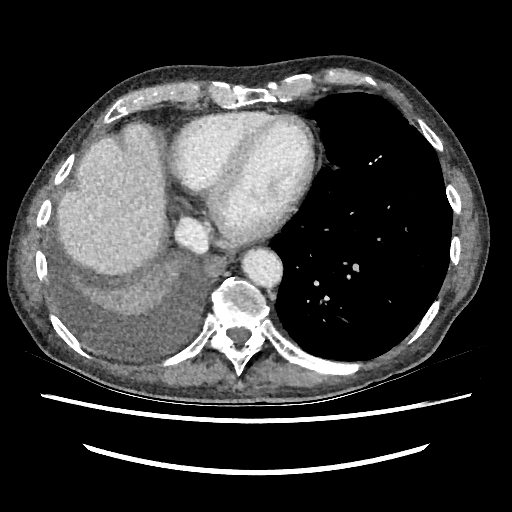 CT slice. 512x512 px.

liver:
  - left=58, top=124, right=165, bottom=274